Slice 34/155, Field of view 240 mm wide, 1.00 mm slice spacing, Brain
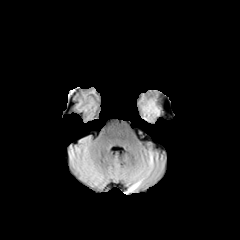
FLAIR MR image.
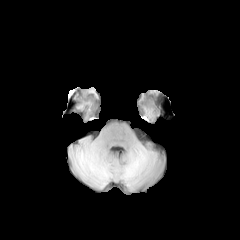
T1-weighted MR.
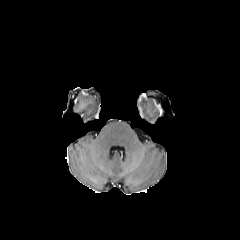
Same slice, post-contrast T1-weighted MR image.
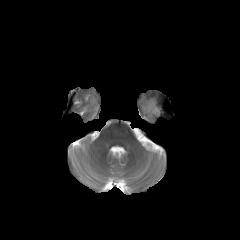
T2-weighted magnetic resonance.
The edema is bounded by (141, 96, 162, 121).